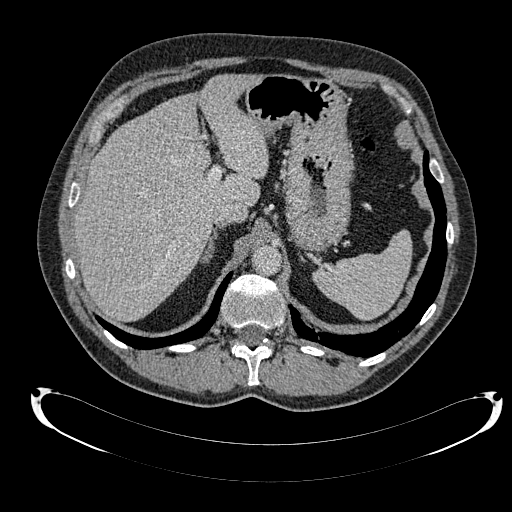 512x512 | CT

Liver: bounding box box=[75, 75, 267, 320].